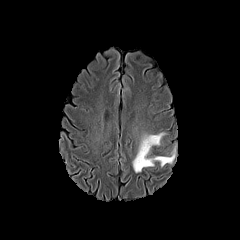
FLAIR MR image.
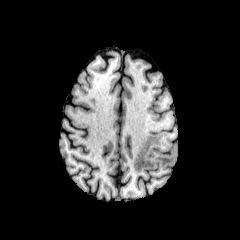
Same slice, T1-weighted MR.
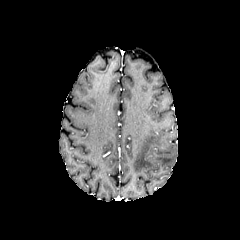
Post-contrast T1-weighted magnetic resonance.
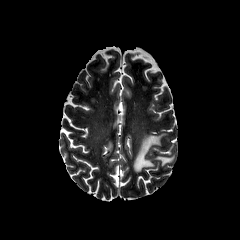
T2-weighted MRI of the same slice.
Head
The edema lies within (132,133,174,173).